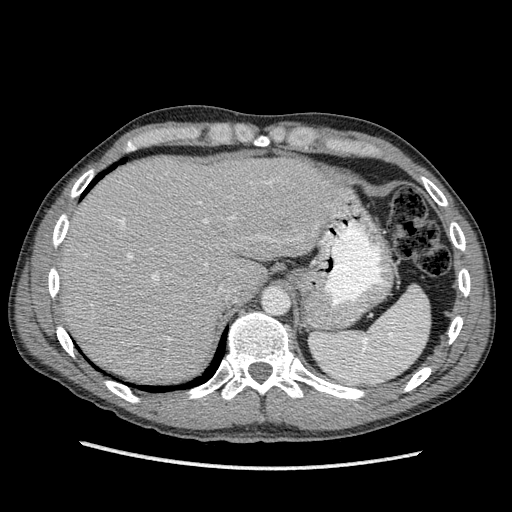

CT slice

{
  "liver": [
    "box=[56, 152, 340, 384]"
  ]
}